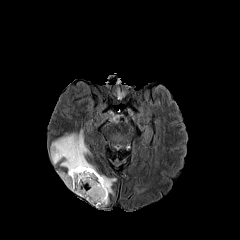
FLAIR MRI.
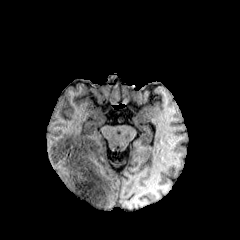
T1-weighted magnetic resonance.
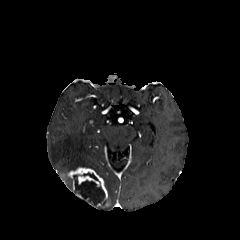
Same slice, post-contrast T1-weighted MR image.
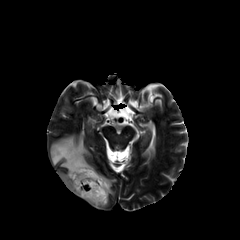
T2-weighted MR image of the same slice.
edema: 62,177,72,189; 97,172,116,196; 49,133,96,172 | non-enhancing tumor core: 79,173,98,180; 70,174,109,208 | enhancing tumor: 60,167,107,199